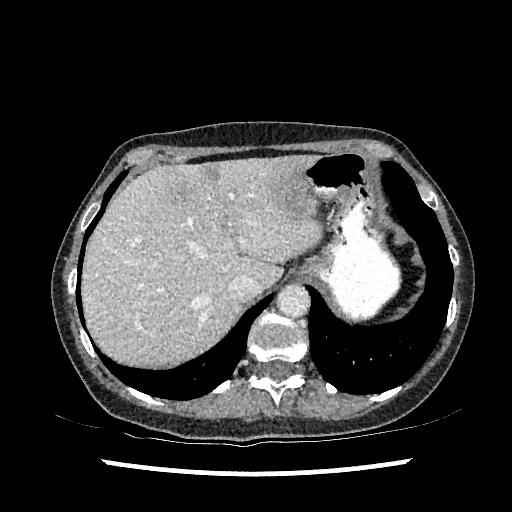

Computed tomography
The liver is at region(81, 156, 322, 364). 3 focal liver lesion regions are located at region(169, 181, 194, 205); region(207, 166, 219, 179); region(274, 161, 312, 220).